Slice 44 of 95, CT slice 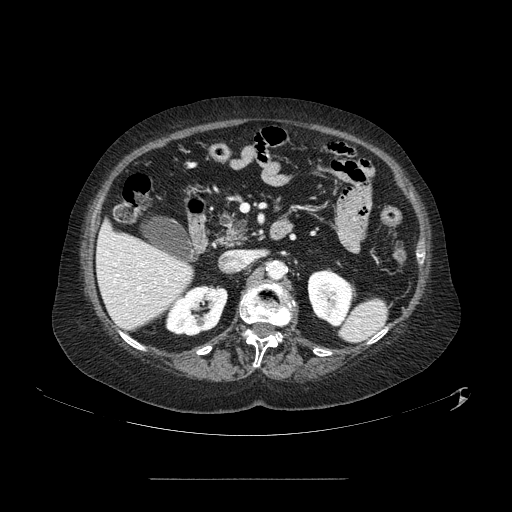 Pancreas = [216,212,246,243].